Slice index 52 | Brain
FLAIR magnetic resonance.
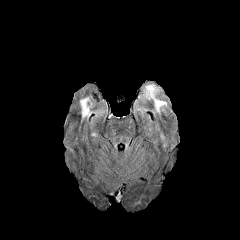
T1-weighted magnetic resonance.
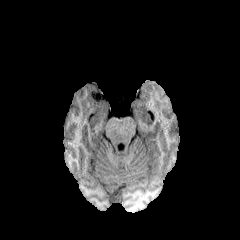
Post-contrast T1-weighted MR.
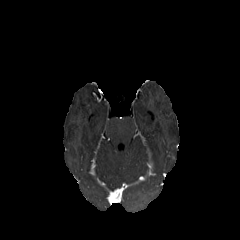
T2-weighted MR.
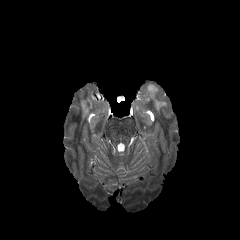
Edema: 143:85:166:112, 80:97:97:120.